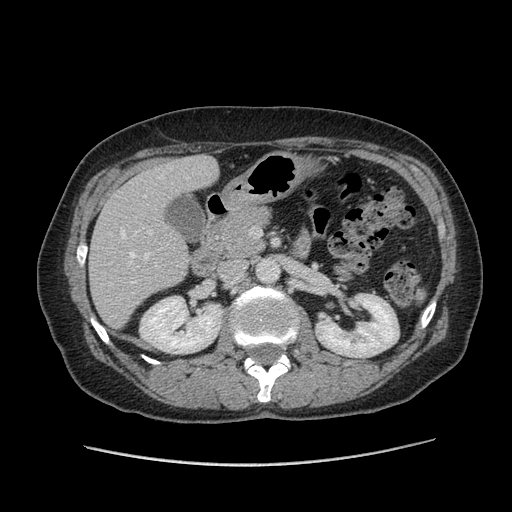
CT
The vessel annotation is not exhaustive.
The hepatic vessel lies within 147 231 150 234.